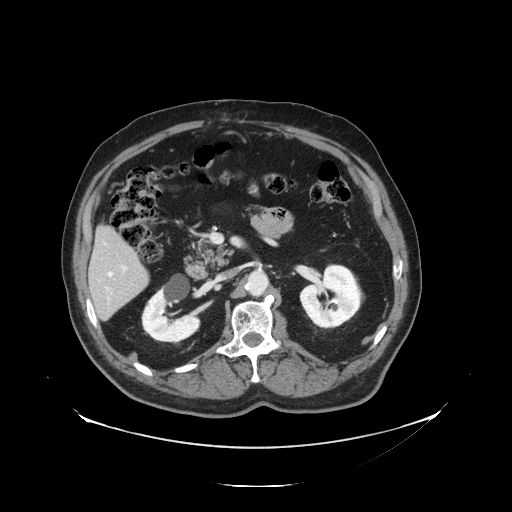
Image size 512x512; CT slice

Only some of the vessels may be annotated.
<segmentation>
  <hepatic_vessel>region(122, 266, 126, 272); region(107, 288, 108, 290); region(108, 272, 112, 276); region(104, 243, 106, 244)</hepatic_vessel>
</segmentation>